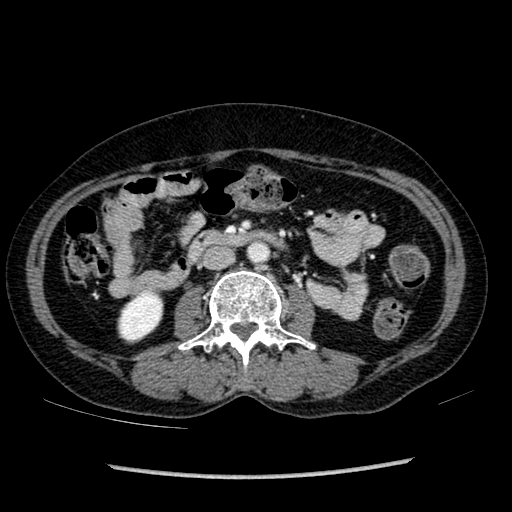
CT image

Annotated regions:
• kidney: x1=119, y1=290, x2=161, y2=339